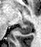
Magnetic resonance, Medial temporal lobe
• posterior hippocampus: (18, 22, 32, 34)